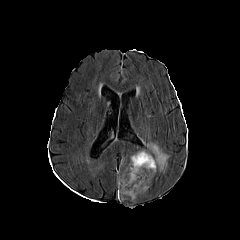
FLAIR MRI.
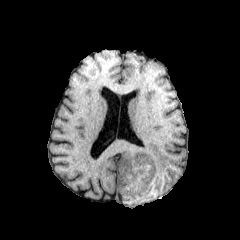
Same slice, T1-weighted MR image.
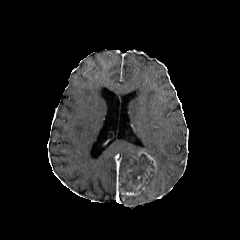
Post-contrast T1-weighted MR.
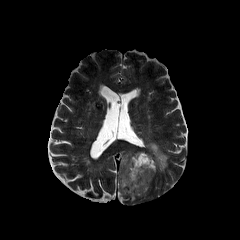
Same slice, T2-weighted MRI.
Head
Non-enhancing tumor core at box(120, 154, 154, 192); box(144, 176, 152, 187).
Enhancing tumor at box(119, 168, 155, 196); box(136, 149, 157, 168); box(120, 165, 132, 183).
Edema at box(140, 139, 169, 173).